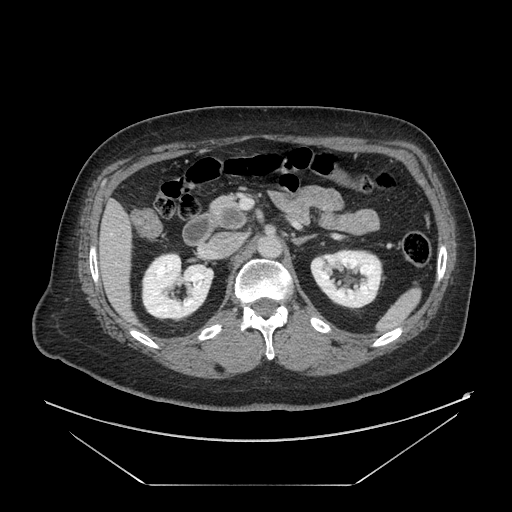

CT slice

pancreas:
  - (left=210, top=196, right=245, bottom=228)
pancreatic_tumor:
  - (left=222, top=207, right=244, bottom=226)